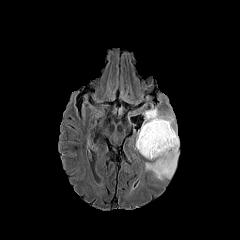
FLAIR MRI.
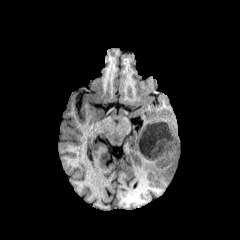
T1-weighted MR of the same slice.
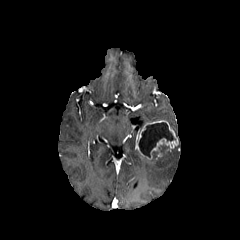
Post-contrast T1-weighted MRI of the same slice.
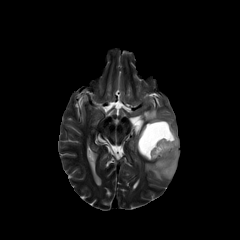
Same slice, T2-weighted MR image.
Head
{
  "non-enhancing_tumor_core": [
    "x1=139, y1=122, x2=174, y2=157",
    "x1=152, y1=146, x2=169, y2=157"
  ],
  "edema": [
    "x1=140, y1=125, x2=179, y2=180",
    "x1=140, y1=103, x2=174, y2=130"
  ],
  "enhancing_tumor": [
    "x1=135, y1=120, x2=178, y2=160"
  ]
}